Slice 31/40. CT scan slice.

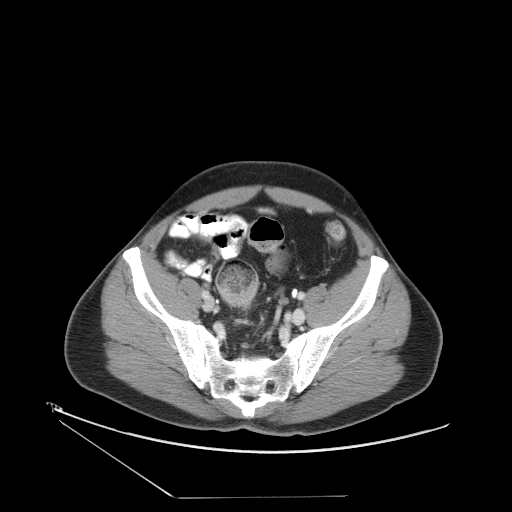

Colon tumor: [220, 282, 257, 305].